FLAIR MRI.
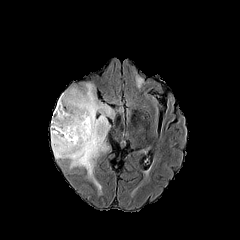
T1-weighted MR.
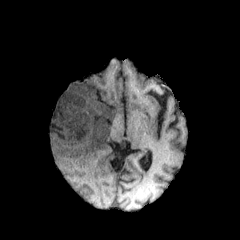
Post-contrast T1-weighted MRI.
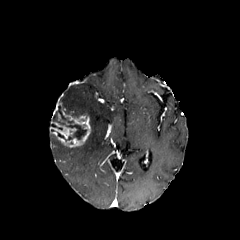
T2-weighted MRI.
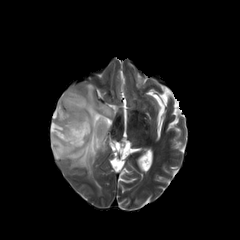
Head.
Enhancing tumor: bounding box bbox(50, 108, 91, 147).
Edema: bounding box bbox(50, 83, 117, 190).
Non-enhancing tumor core: bounding box bbox(66, 125, 86, 139); bbox(51, 102, 70, 129).